Image size 240x240. Slice index 74.
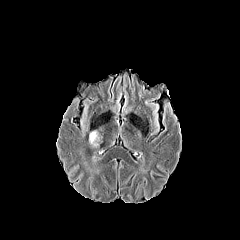
FLAIR MR.
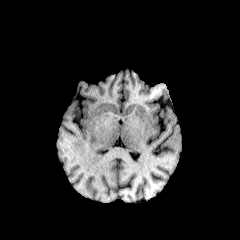
Same slice, T1-weighted MR image.
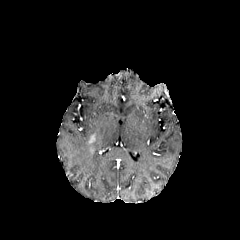
Same slice, post-contrast T1-weighted MR.
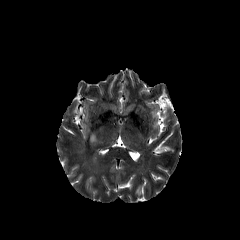
T2-weighted MR image.
Enhancing tumor: 89 133 96 145.